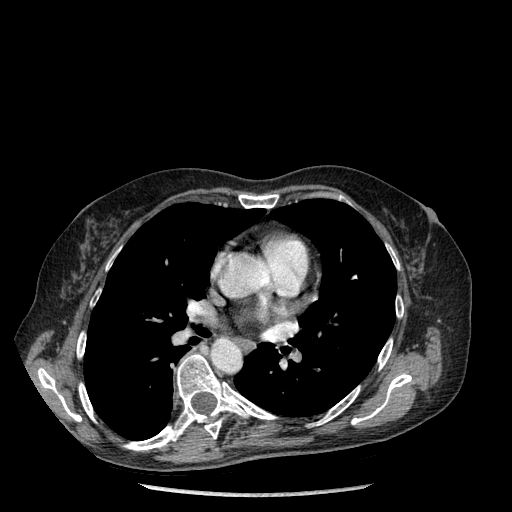 Chest. CT. 512x512.

* bone: bbox(76, 332, 86, 358); bbox(378, 338, 392, 370); bbox(37, 368, 81, 421); bbox(395, 295, 403, 317); bbox(386, 244, 399, 269); bbox(106, 248, 120, 270); bbox(309, 386, 360, 426); bbox(351, 373, 411, 424); bbox(78, 383, 95, 421); bbox(238, 194, 278, 208); bbox(124, 353, 276, 450)
* lung: bbox(84, 203, 264, 440); bbox(234, 199, 396, 416)